CT 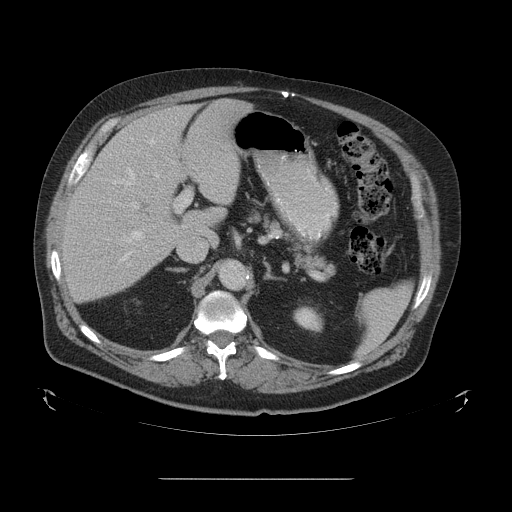
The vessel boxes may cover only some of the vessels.
Segmented structures:
• hepatic vessel: (left=138, top=140, right=162, bottom=146), (left=142, top=245, right=147, bottom=249), (left=97, top=167, right=139, bottom=192), (left=146, top=154, right=149, bottom=155), (left=209, top=175, right=213, bottom=182), (left=117, top=228, right=144, bottom=265), (left=153, top=171, right=159, bottom=178), (left=129, top=202, right=138, bottom=209), (left=179, top=245, right=202, bottom=261), (left=133, top=140, right=135, bottom=141), (left=174, top=192, right=190, bottom=211), (left=153, top=165, right=155, bottom=168)